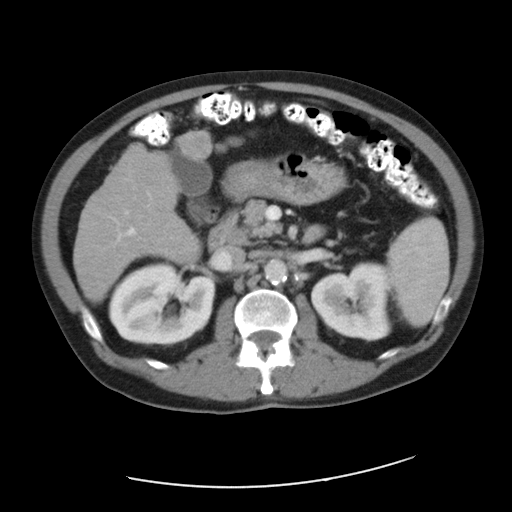

CT.
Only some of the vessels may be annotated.
hepatic vessel: x1=118, y1=233, x2=122, y2=240; x1=126, y1=228, x2=134, y2=234; x1=125, y1=211, x2=127, y2=213; x1=148, y1=193, x2=150, y2=197 | liver tumor: x1=181, y1=132, x2=211, y2=158